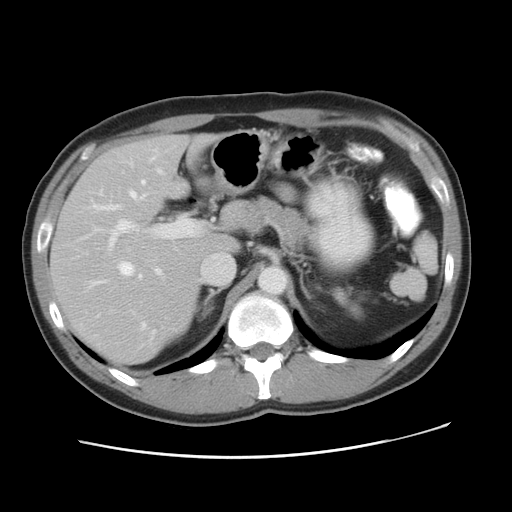
Liver | CT
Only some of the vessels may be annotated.
<segmentation>
  <hepatic_vessel><bbox>125, 160, 132, 164</bbox>, <bbox>213, 254, 216, 255</bbox>, <bbox>108, 219, 139, 250</bbox>, <bbox>99, 190, 101, 193</bbox>, <bbox>117, 260, 142, 278</bbox>, <bbox>141, 179, 144, 183</bbox>, <bbox>128, 188, 146, 201</bbox>, <bbox>157, 168, 162, 172</bbox>, <bbox>141, 322, 145, 328</bbox>, <bbox>149, 225, 173, 238</bbox>, <bbox>149, 157, 153, 161</bbox>, <bbox>167, 222, 177, 229</bbox>, <bbox>202, 265, 202, 272</bbox>, <bbox>154, 268, 161, 275</bbox>, <bbox>90, 202, 122, 210</bbox></hepatic_vessel>
</segmentation>